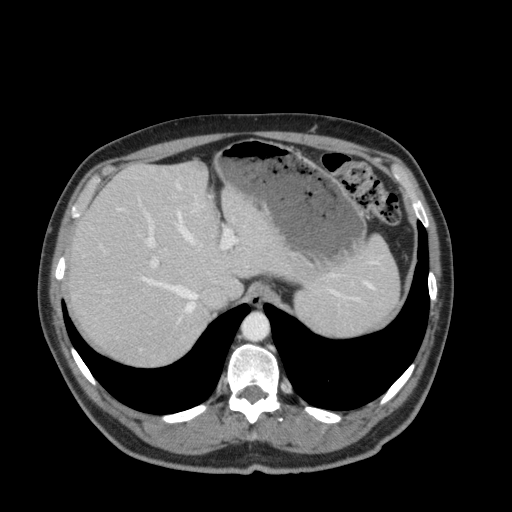 Liver; Image size 512x512; Computed tomography
Liver: left=69, top=163, right=400, bottom=365.